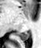 Hippocampus | MR image
The posterior hippocampus lies within [18,31,29,40].